CT slice
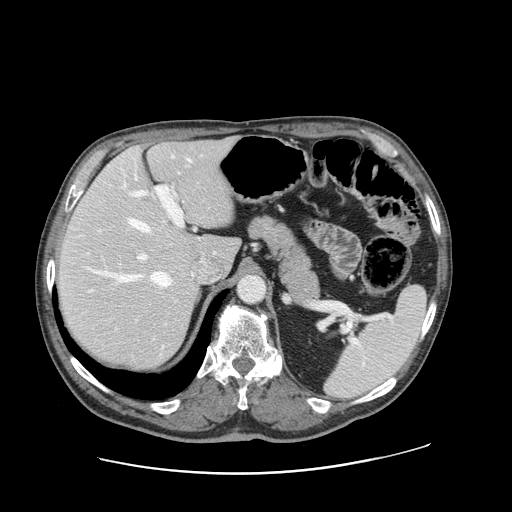 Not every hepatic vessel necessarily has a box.
Liver tumor: region(138, 143, 146, 150).
Hepatic vessel: region(187, 158, 190, 161); region(135, 175, 136, 179); region(133, 191, 146, 195); region(172, 156, 173, 157); region(128, 219, 148, 231); region(122, 184, 125, 187); region(138, 254, 146, 259); region(87, 268, 139, 281); region(151, 272, 169, 286).